FLAIR MR image.
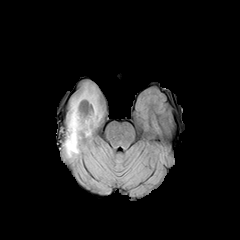
T1-weighted MR.
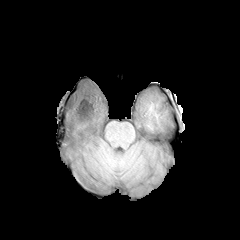
Post-contrast T1-weighted MR.
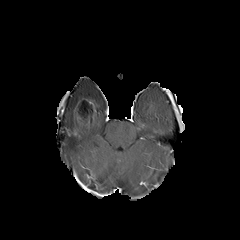
T2-weighted MR image.
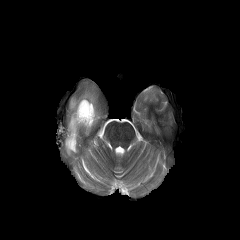
Non-enhancing tumor core = x1=74 y1=98 x2=96 y2=125.
Edema = x1=64 y1=86 x2=101 y2=159.